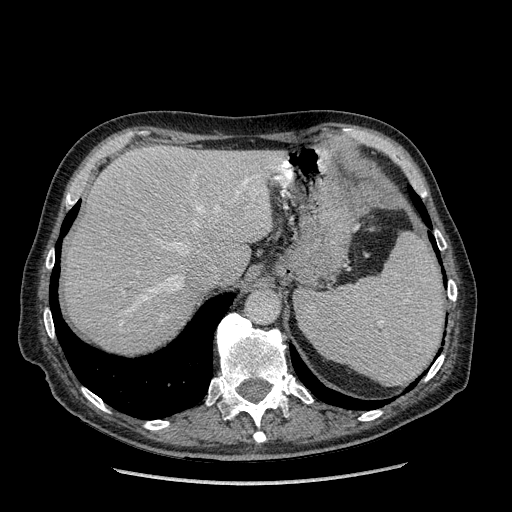 CT image
Liver = [64,145,281,354].